CT slice
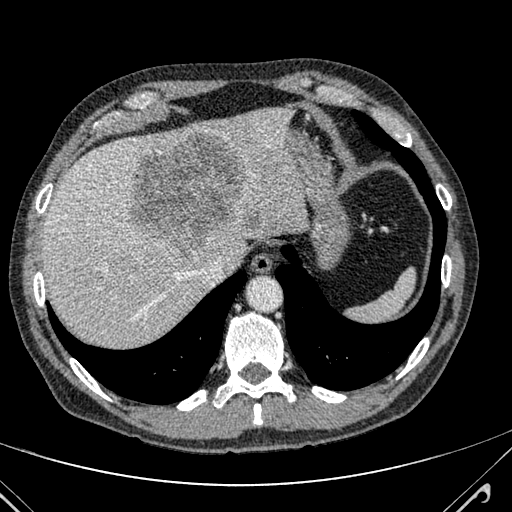 Focal liver lesion: bounding box <box>131,131,247,253</box>, <box>244,213,262,228</box>.
Liver: bounding box <box>42,109,306,345</box>.